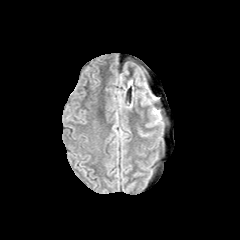
FLAIR MR.
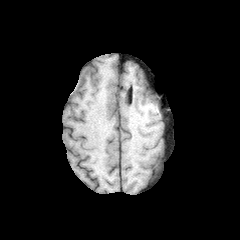
T1-weighted MR image of the same slice.
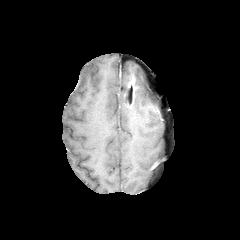
Same slice, post-contrast T1-weighted MR.
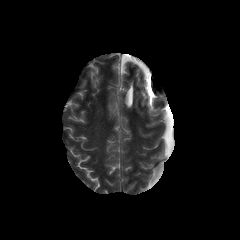
T2-weighted MRI of the same slice.
Annotated regions:
• edema: <box>136,78,153,106</box>, <box>147,106,159,126</box>